Field of view 200 mm wide, 3.60 mm slice spacing | Prostate | Slice 16/20
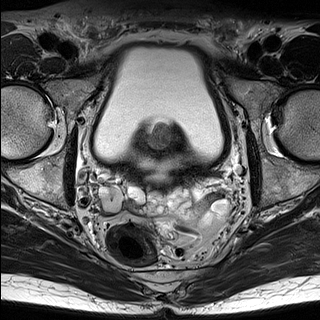
T2-weighted MRI.
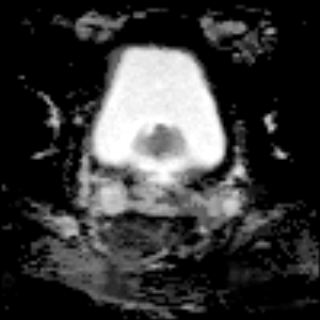
Same slice, ADC MRI.
The prostate transition zone is bounded by bbox=[150, 127, 170, 148].